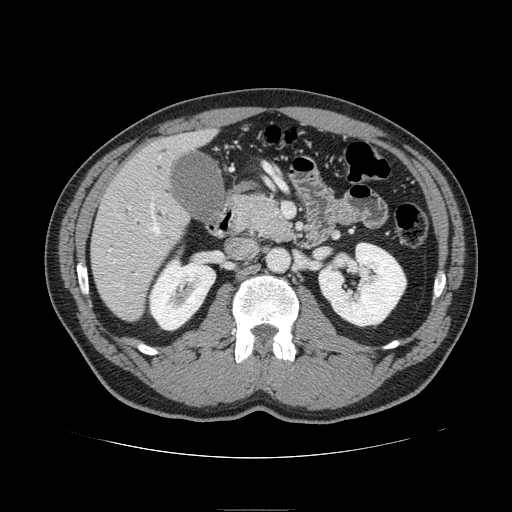
Abdomen | CT scan slice
The pancreas is bounded by rect(234, 195, 295, 240). The pancreatic tumor is located at rect(242, 198, 275, 228).